Head | Slice 99 of 155
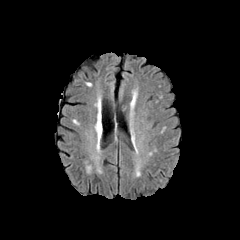
FLAIR magnetic resonance.
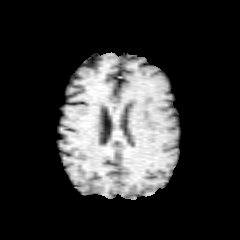
T1-weighted MR image of the same slice.
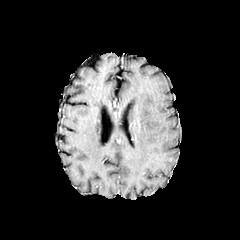
Same slice, post-contrast T1-weighted MR image.
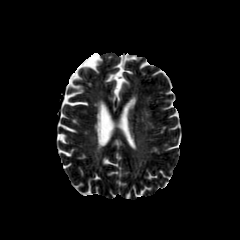
T2-weighted MRI.
- edema: rect(130, 93, 136, 109)